512x512 px; CT; Slice 125 of 151 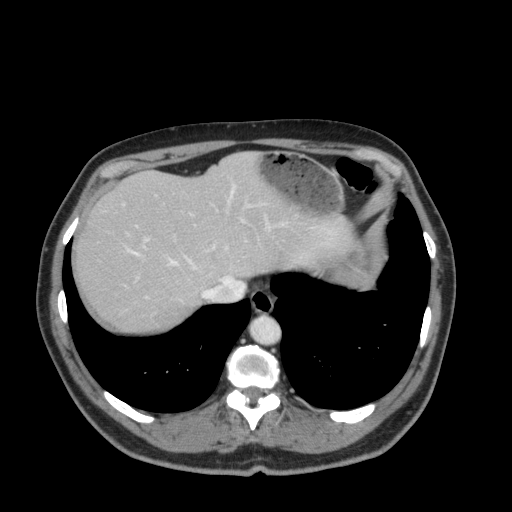 Liver at bbox(77, 152, 353, 331).